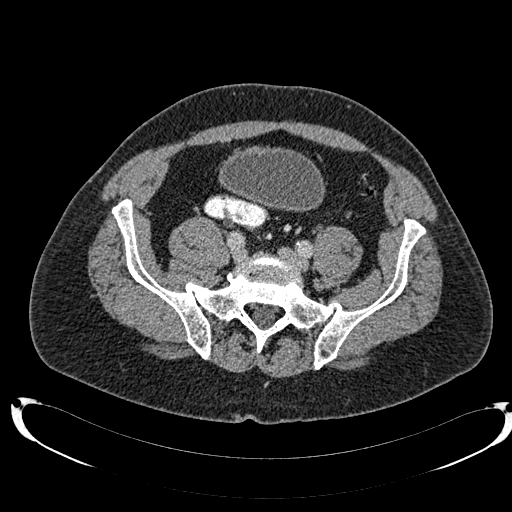
CT; Image size 512x512; Pelvis
Urinary bladder = box=[224, 150, 323, 208].